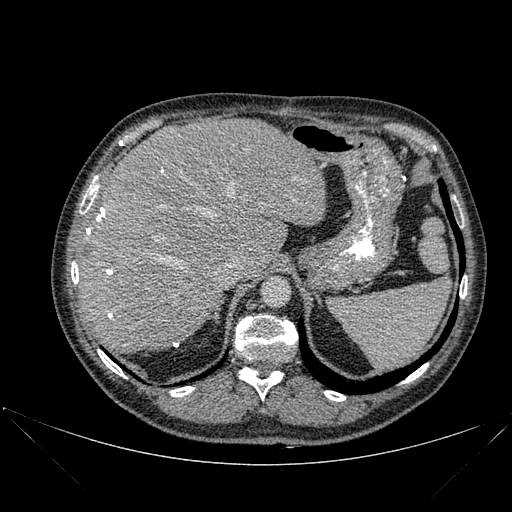

CT scan slice

lung: box=[200, 363, 220, 377]; box=[298, 304, 457, 394]; box=[438, 179, 464, 275] | bone: box=[403, 363, 428, 383]; box=[239, 367, 283, 400]; box=[324, 391, 345, 401]; box=[81, 179, 98, 210]; box=[235, 315, 297, 361]; box=[98, 349, 126, 377]; box=[459, 278, 466, 298]; box=[71, 262, 78, 283]; box=[170, 386, 194, 396] | liver: box=[78, 119, 325, 353]